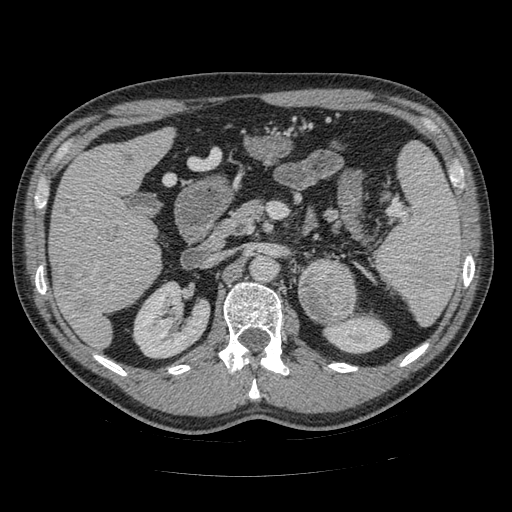

Computed tomography. Pancreatic tumor — 299 259 356 324.
Pancreas — 228 201 262 234.